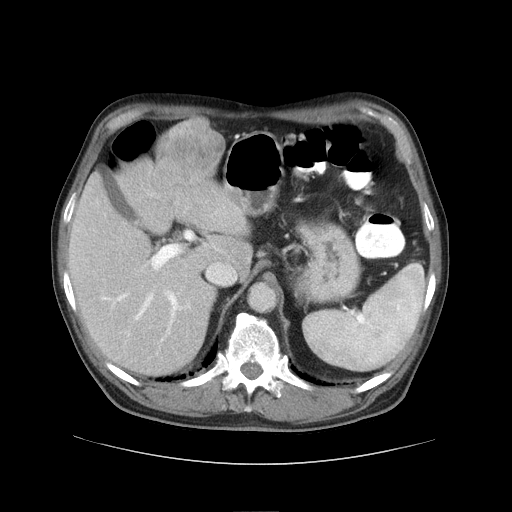

Liver, CT image

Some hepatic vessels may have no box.
<segmentation>
  <hepatic_vessel>box(153, 245, 177, 265); box(117, 294, 127, 299); box(184, 207, 188, 213); box(166, 291, 176, 323); box(134, 285, 154, 320); box(168, 329, 168, 332)</hepatic_vessel>
  <liver_tumor>box(155, 120, 220, 187)</liver_tumor>
</segmentation>